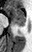

Magnetic resonance; 32x52

Posterior hippocampus: left=14, top=23, right=24, bottom=25.
Anterior hippocampus: left=5, top=5, right=25, bottom=22.